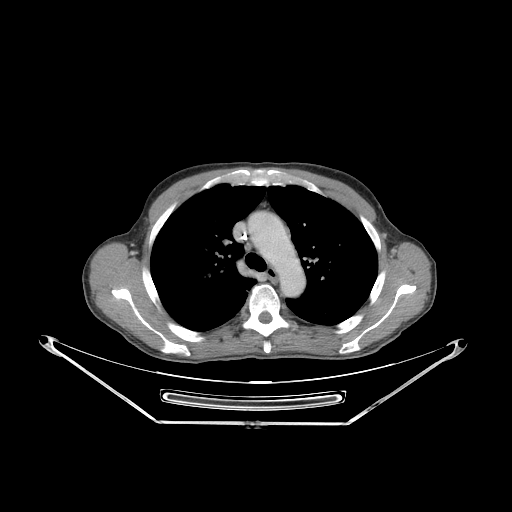

Thorax. 512x512. CT image. <segmentation>
  <bone>[x1=112, y1=288, x2=189, y2=355], [x1=241, y1=170, x2=273, y2=185], [x1=168, y1=323, x2=202, y2=341], [x1=264, y1=342, x2=270, y2=352], [x1=243, y1=284, x2=288, y2=338], [x1=151, y1=206, x2=173, y2=240], [x1=340, y1=284, x2=415, y2=352], [x1=337, y1=316, x2=362, y2=332], [x1=370, y1=272, x2=384, y2=302], [x1=143, y1=269, x2=158, y2=302], [x1=361, y1=217, x2=379, y2=248]</bone>
  <lung>[x1=151, y1=183, x2=377, y2=331]</lung>
</segmentation>